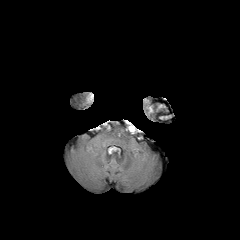
FLAIR MR.
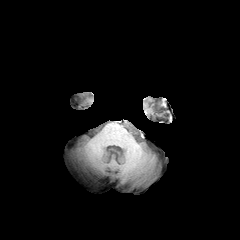
T1-weighted MRI.
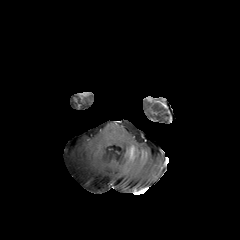
Post-contrast T1-weighted magnetic resonance.
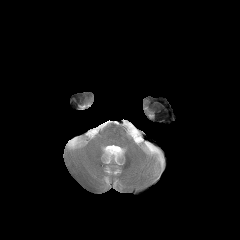
T2-weighted MR image.
240x240 px, Brain
Edema: bounding box [x1=125, y1=124, x2=137, y2=139], [x1=102, y1=144, x2=119, y2=157].